Head; Slice 71 of 155; Field of view 240 mm wide, 1.00 mm slice spacing
FLAIR MRI.
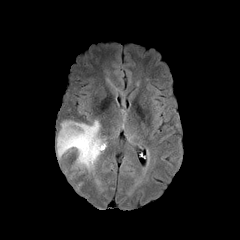
T1-weighted magnetic resonance.
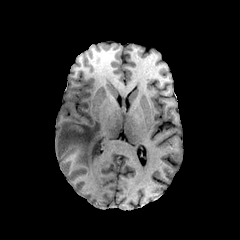
Post-contrast T1-weighted MRI.
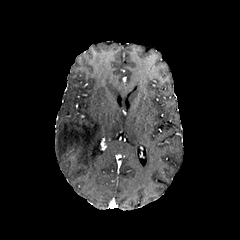
T2-weighted MR image.
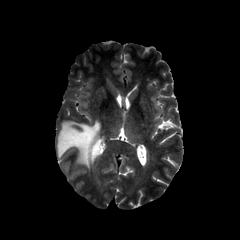
{
  "edema": [
    "(57,121,101,174)"
  ]
}